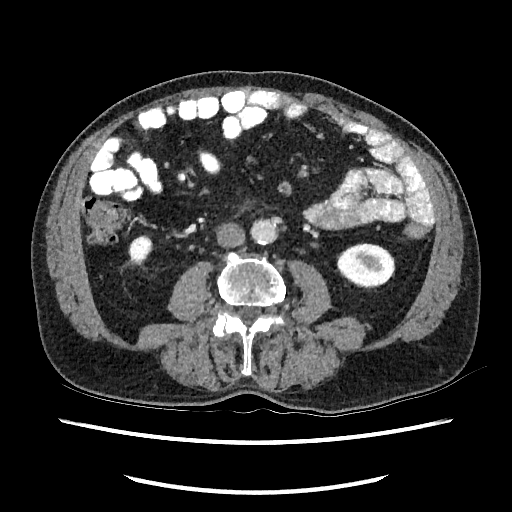 CT.
Kidney — (left=337, top=243, right=394, bottom=287), (left=129, top=236, right=151, bottom=264).